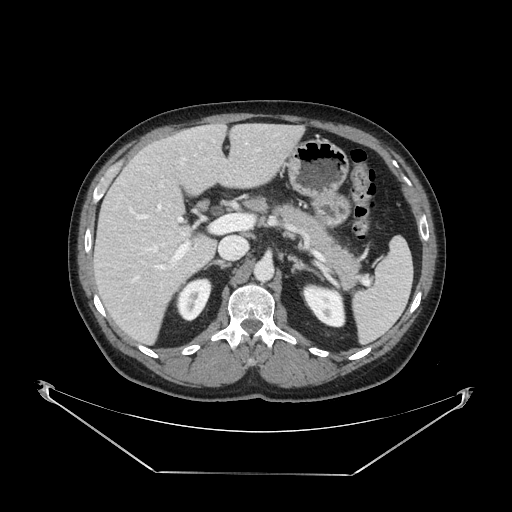

CT image. Pancreas — rect(272, 202, 362, 290).